Slice 357/751, CT slice
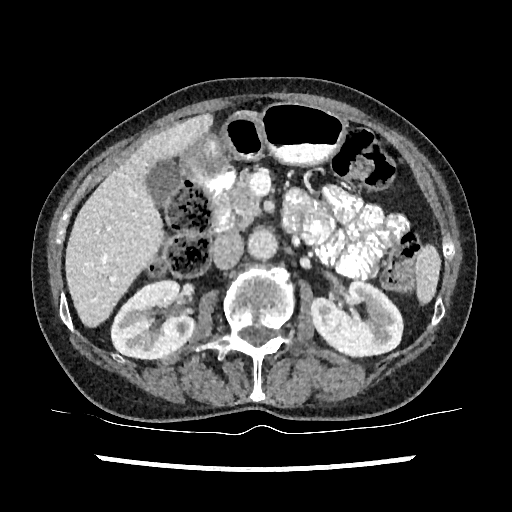
{
  "kidney": [
    "bbox=[112, 280, 194, 358]",
    "bbox=[312, 281, 402, 355]"
  ],
  "liver": [
    "bbox=[66, 114, 212, 326]",
    "bbox=[236, 112, 255, 117]"
  ]
}